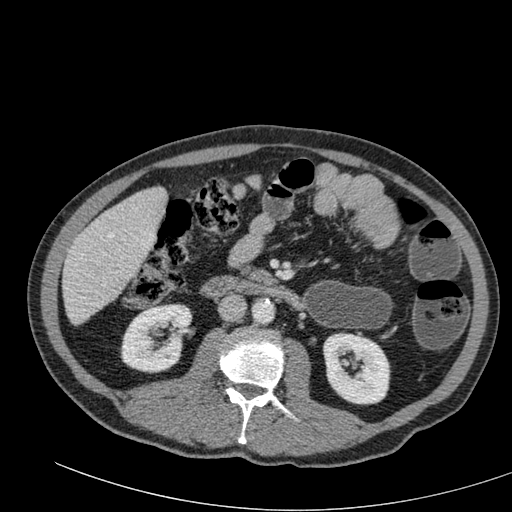 Abdomen. CT image. 512x512.
<segmentation>
  <liver>region(62, 187, 166, 324)</liver>
  <kidney>region(324, 334, 388, 403); region(122, 305, 190, 371)</kidney>
</segmentation>